512x512 px, CT slice

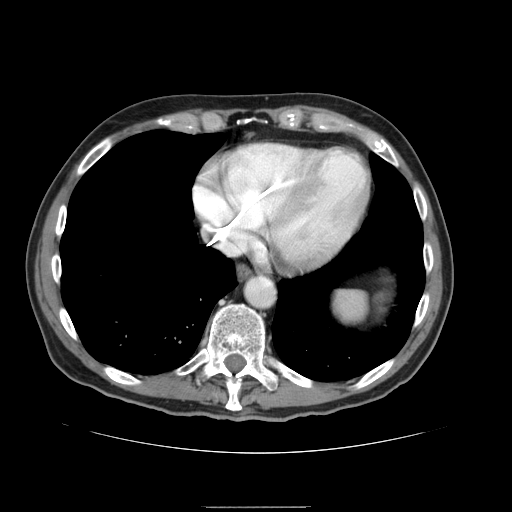
spleen:
  - left=330, top=291, right=370, bottom=326